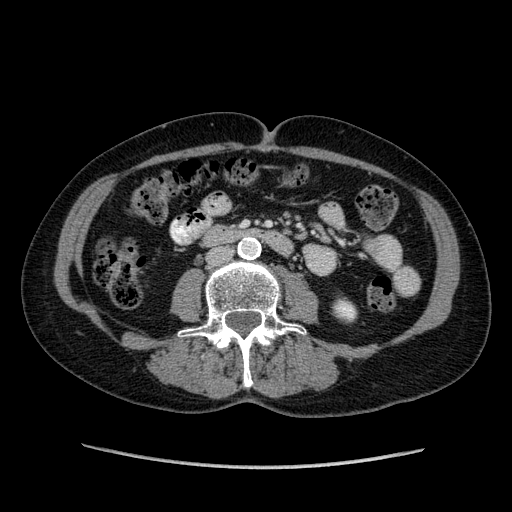

512x512 px, CT scan slice

kidney:
  - [337, 303, 353, 317]